Slice index 23. Computed tomography. Field of view 444x444 mm.

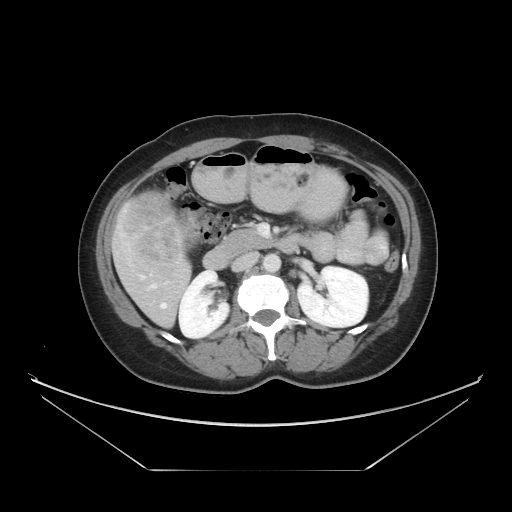 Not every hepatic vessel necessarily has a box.
liver_tumor:
  - [x1=121, y1=197, x2=180, y2=265]